Computed tomography 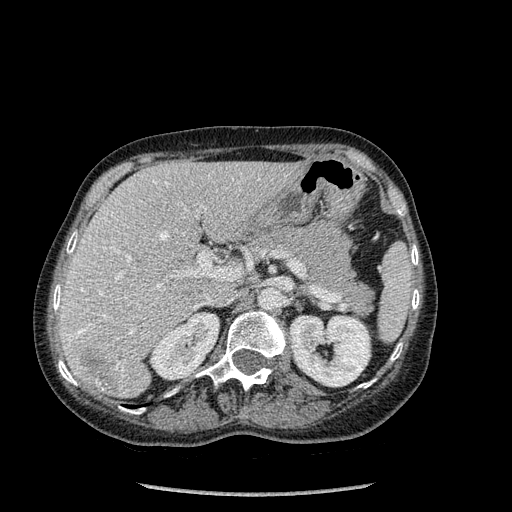
Segmented structures:
• liver lesion: (left=188, top=288, right=203, bottom=295), (left=82, top=352, right=117, bottom=391)
• kidney: (left=290, top=316, right=369, bottom=386), (left=151, top=313, right=218, bottom=379)
• liver: (left=59, top=161, right=304, bottom=398)
• bone: (left=52, top=284, right=62, bottom=311), (left=196, top=310, right=285, bottom=390), (left=118, top=406, right=145, bottom=414), (left=357, top=379, right=375, bottom=388), (left=394, top=201, right=405, bottom=215), (left=410, top=244, right=418, bottom=265), (left=165, top=388, right=178, bottom=396), (left=58, top=360, right=77, bottom=385), (left=411, top=289, right=419, bottom=309), (left=390, top=343, right=402, bottom=361), (left=66, top=231, right=77, bottom=253)